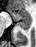

Hippocampus, 36x47 px, MR

- anterior hippocampus: region(8, 9, 31, 21)
- posterior hippocampus: region(17, 22, 30, 30)